Field of view 240x240 mm; Brain; Image size 240x240
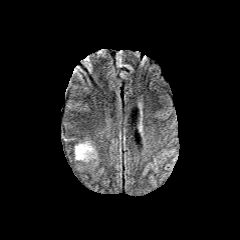
FLAIR MR image.
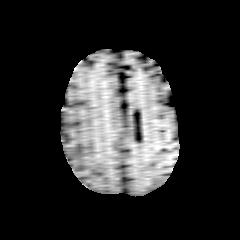
Same slice, T1-weighted MR image.
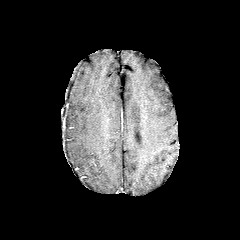
Post-contrast T1-weighted MR image.
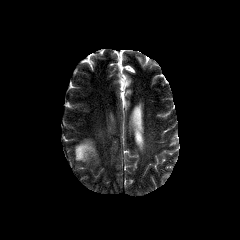
Same slice, T2-weighted MRI.
Edema: bbox(74, 140, 95, 161).